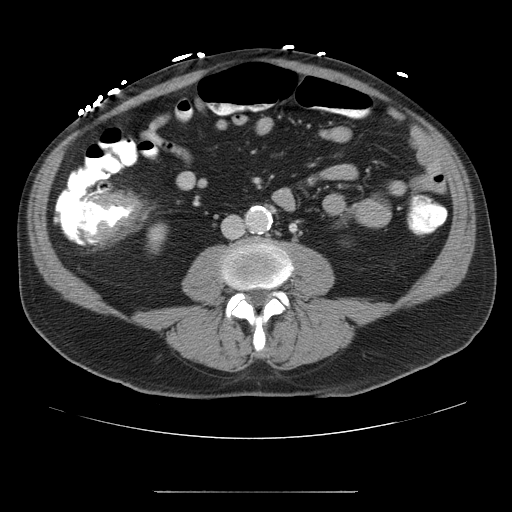 CT image | 512x512 px

Segmented structures:
* colon tumor: 89:193:143:240